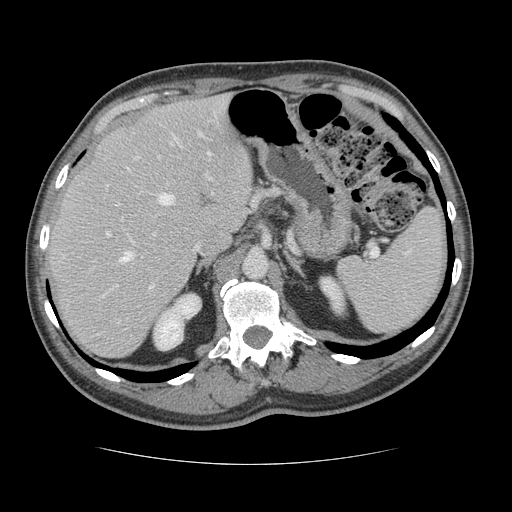

CT scan slice.

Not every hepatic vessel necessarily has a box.
• hepatic vessel (top 15 of 18): (208, 176, 210, 178), (102, 294, 104, 296), (153, 232, 155, 235), (149, 284, 153, 288), (208, 152, 211, 155), (198, 132, 204, 137), (112, 284, 117, 287), (195, 244, 199, 248), (158, 193, 172, 204), (157, 155, 159, 158), (167, 182, 168, 184), (127, 167, 129, 169), (106, 231, 110, 235), (120, 252, 132, 261), (169, 136, 181, 146)